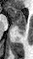 MR
Segmented structures:
* posterior hippocampus: [18, 27, 25, 34]
* anterior hippocampus: [8, 6, 26, 26]